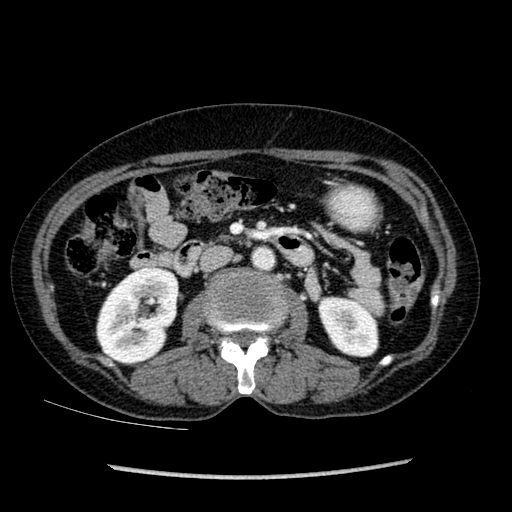
CT image. Abdomen. <segmentation>
  <kidney>(x1=320, y1=298, x2=376, y2=355), (x1=97, y1=268, x2=177, y2=362)</kidney>
</segmentation>